CT image.

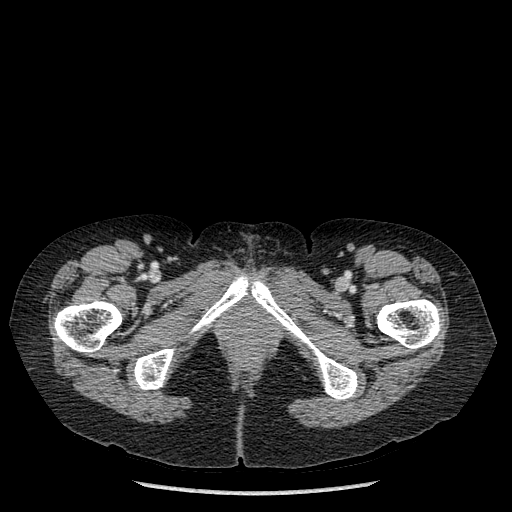

Bone — {"x1": 377, "y1": 299, "x2": 442, "y2": 348}, {"x1": 53, "y1": 299, "x2": 122, "y2": 353}, {"x1": 133, "y1": 348, "x2": 174, "y2": 389}, {"x1": 190, "y1": 273, "x2": 357, "y2": 400}.